T2-weighted MR image.
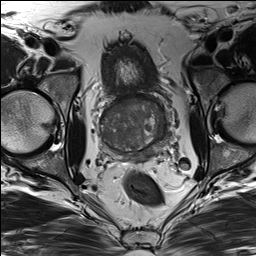
ADC MR image.
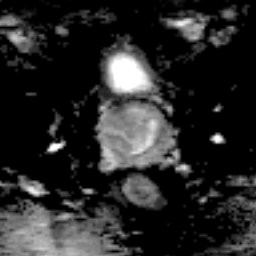
Segmented structures:
- prostate transition zone: 102:101:163:152
- prostate peripheral zone: 105:141:161:157